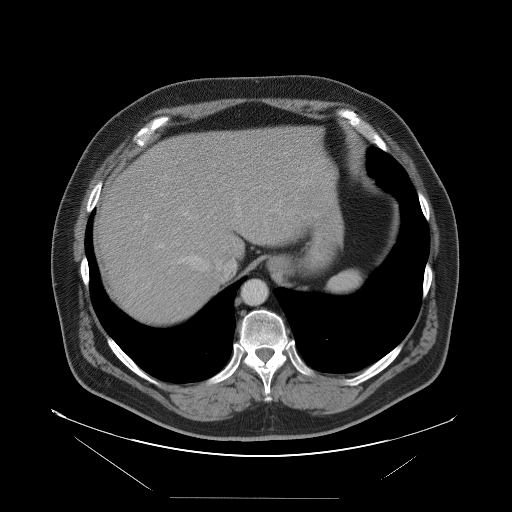
CT image.

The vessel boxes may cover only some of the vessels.
{
  "hepatic_vessel": [
    {"x1": 236, "y1": 203, "x2": 240, "y2": 209},
    {"x1": 185, "y1": 256, "x2": 201, "y2": 262},
    {"x1": 155, "y1": 244, "x2": 163, "y2": 248},
    {"x1": 145, "y1": 214, "x2": 148, "y2": 218},
    {"x1": 237, "y1": 214, "x2": 240, "y2": 216},
    {"x1": 178, "y1": 258, "x2": 184, "y2": 262},
    {"x1": 217, "y1": 265, "x2": 219, "y2": 268}
  ]
}